CT slice 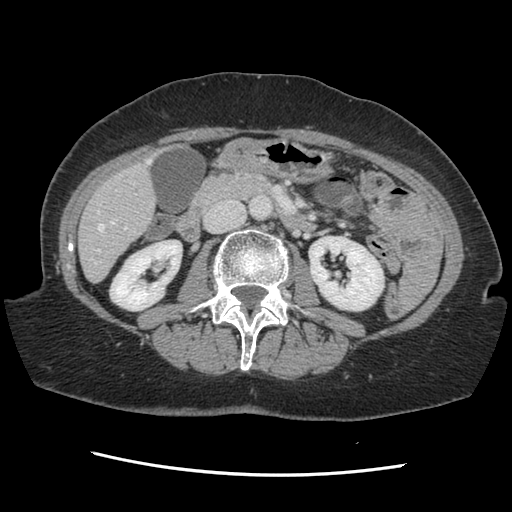
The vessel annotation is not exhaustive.
Segmented structures:
- hepatic vessel: box=[97, 249, 100, 251]; box=[97, 210, 99, 212]; box=[95, 262, 96, 264]; box=[148, 160, 150, 162]; box=[98, 224, 103, 230]; box=[124, 227, 125, 228]; box=[111, 219, 116, 223]